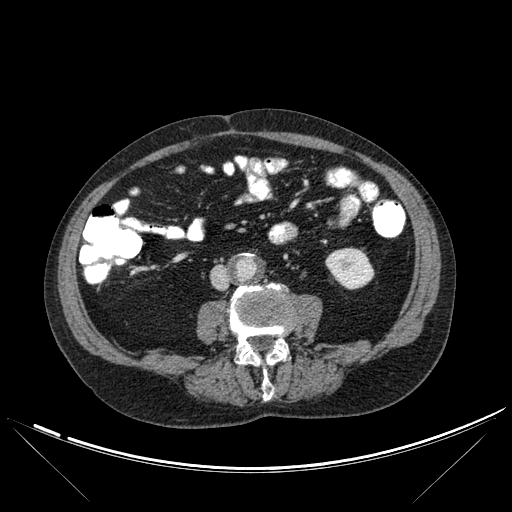 CT scan slice
kidney: rect(326, 248, 373, 288) | bone: rect(230, 284, 292, 399)